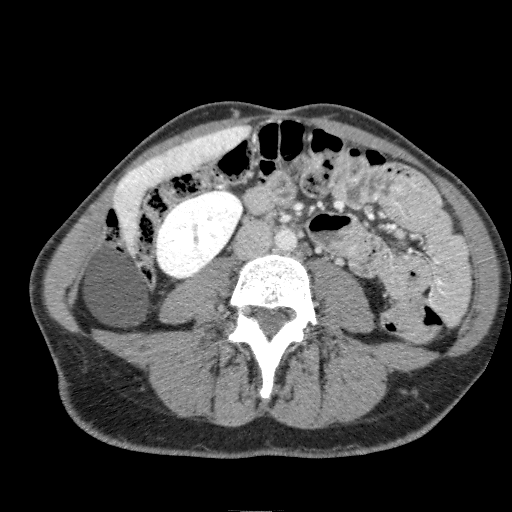
Image size 512x512 | CT scan slice
kidney:
  - (157, 191, 241, 277)
liver:
  - (113, 126, 251, 253)